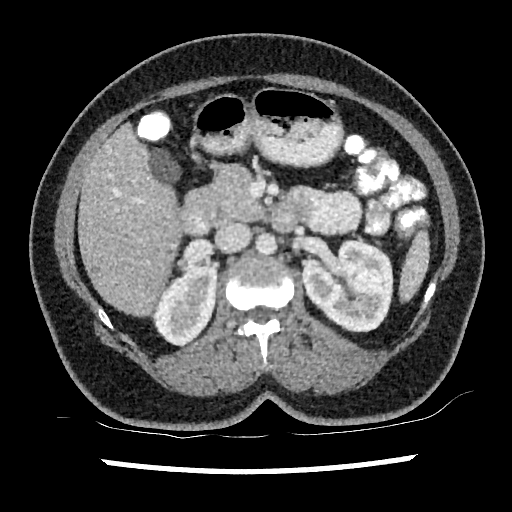 512x512 | CT image
The liver lesion is at 150,151,178,182. 2 kidney regions are bounded by 155,263,216,344; 303,241,392,330. The liver is located at 79,125,177,314.